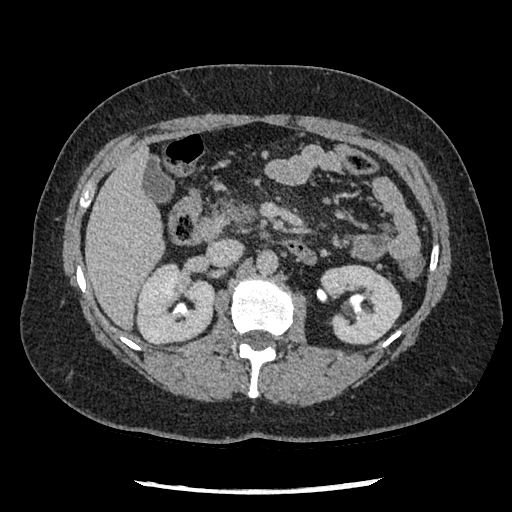
CT image | 512x512 px
Pancreas at <box>214,196,255,224</box>.